CT slice | Slice 171 of 605 | Image width 434 mm
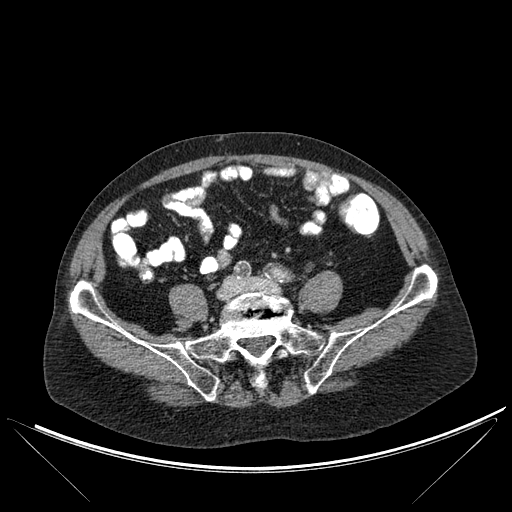 The bone is located at (left=70, top=265, right=437, bottom=400).